FLAIR MR.
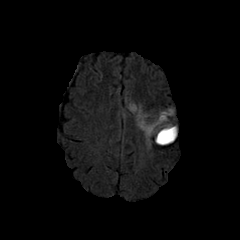
T1-weighted MR.
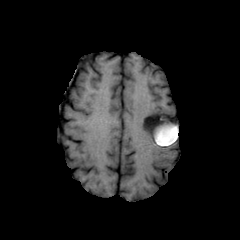
Post-contrast T1-weighted MRI.
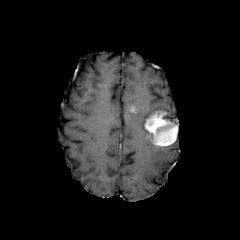
T2-weighted MR image.
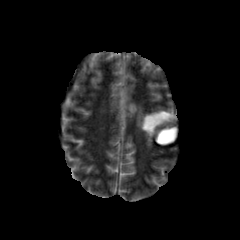
enhancing tumor: x1=144, y1=111, x2=177, y2=145 | edema: x1=157, y1=107, x2=174, y2=116; x1=121, y1=95, x2=152, y2=150 | non-enhancing tumor core: x1=163, y1=113, x2=176, y2=126